Slice index 26. CT. Field of view 389x389 mm. Liver. 512x512 px.
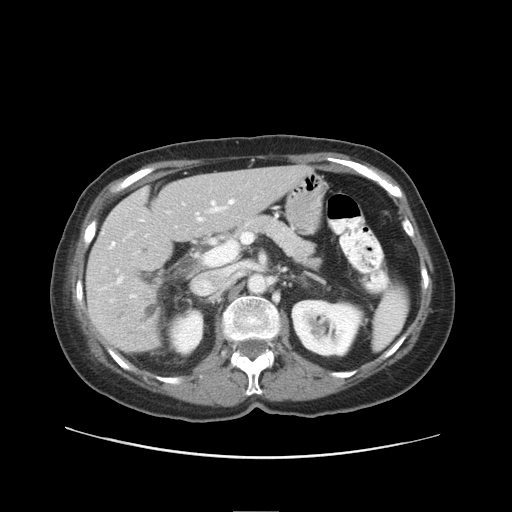

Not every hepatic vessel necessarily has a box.
hepatic_vessel:
  - l=110, t=243, r=115, b=248
  - l=229, t=200, r=233, b=204
  - l=131, t=295, r=134, b=297
  - l=196, t=213, r=202, b=221
  - l=202, t=243, r=235, b=268
  - l=210, t=202, r=226, b=212
  - l=117, t=277, r=122, b=283